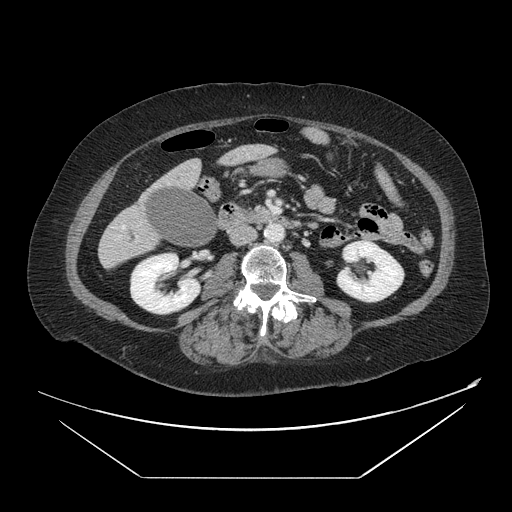 CT slice
Segmented structures:
- pancreas: region(254, 207, 266, 215)